CT image. 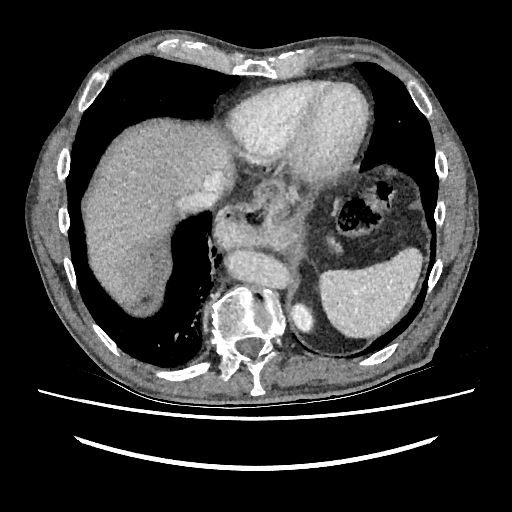
The liver is bounded by (83,122,236,304). The focal liver lesion lies within (118,234,168,296). The kidney is located at (292,305,311,330).